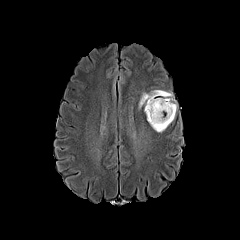
FLAIR MR image.
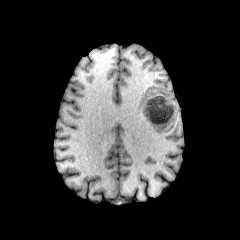
T1-weighted MR.
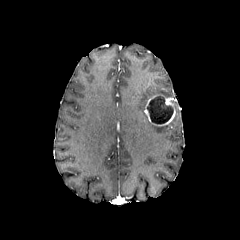
Post-contrast T1-weighted magnetic resonance.
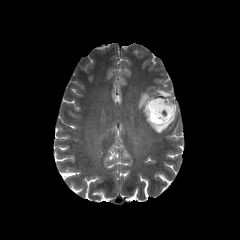
T2-weighted MR.
Head
non-enhancing_tumor_core:
  - 147 96 173 124
edema:
  - 138 90 173 110
  - 148 122 168 132
enhancing_tumor:
  - 143 95 175 125